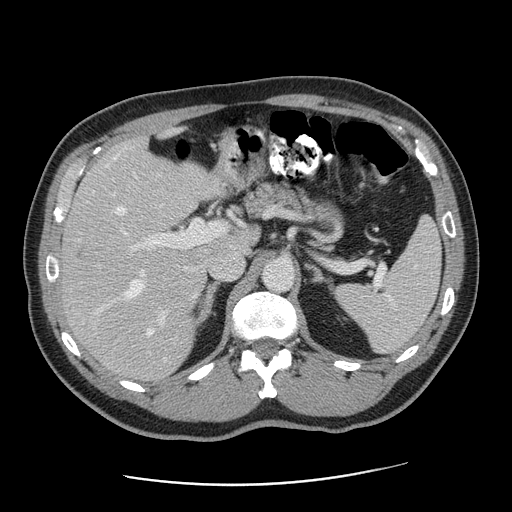 512x512 px; CT
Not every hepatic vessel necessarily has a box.
hepatic_vessel:
  - 97,305,107,314
  - 202,243,247,279
  - 131,219,225,249
  - 160,311,166,321
  - 116,207,124,213
  - 124,279,142,298
  - 107,164,108,165
  - 148,330,152,334
  - 184,267,189,269
  - 141,270,144,276
liver_tumor:
  - 74,243,87,260